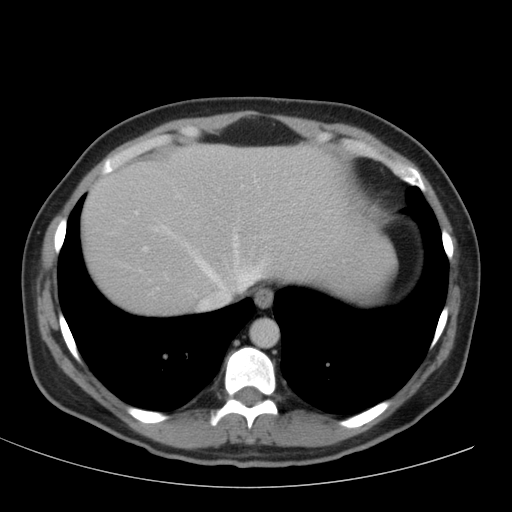
Computed tomography; Image size 512x512
liver: 83, 143, 390, 314